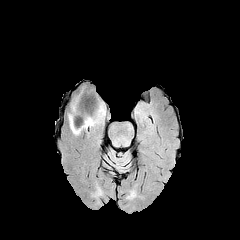
FLAIR magnetic resonance.
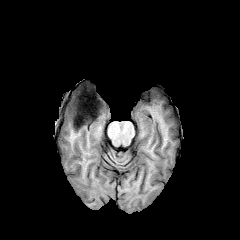
T1-weighted MR image of the same slice.
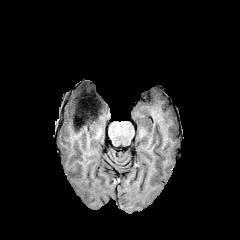
Post-contrast T1-weighted MR image.
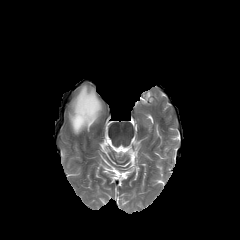
Same slice, T2-weighted magnetic resonance.
240x240; Head
Edema: bounding box [x1=68, y1=102, x2=105, y2=135].
Non-enhancing tumor core: bounding box [x1=76, y1=99, x2=101, y2=127].